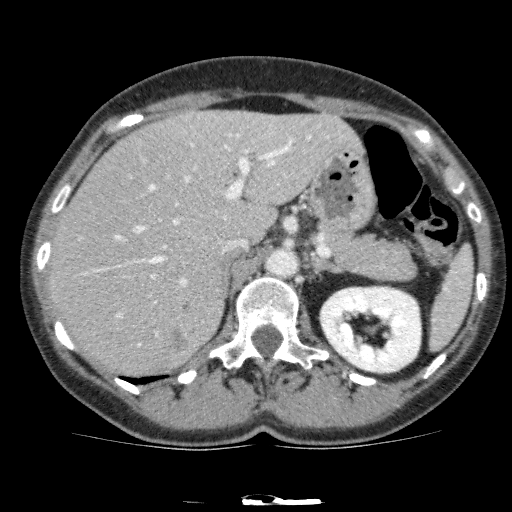

Liver | 512x512 px | CT image
{
  "liver": [
    "48:110:365:376"
  ],
  "kidney": [
    "321:287:420:371"
  ],
  "hepatic_lesion": [
    "168:328:189:354"
  ]
}